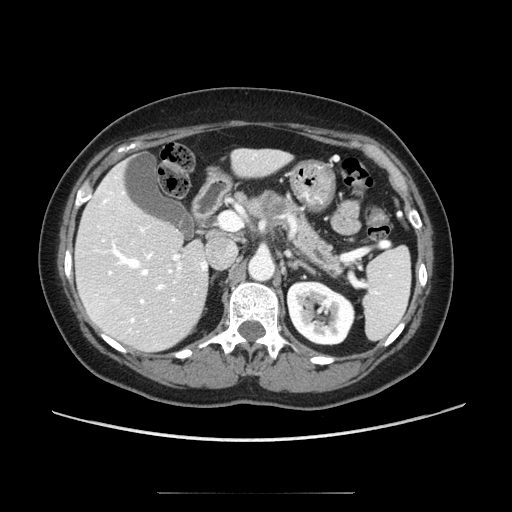
CT.
Findings:
- pancreas: 247,194,340,273
- pancreatic tumor: 260,192,285,216